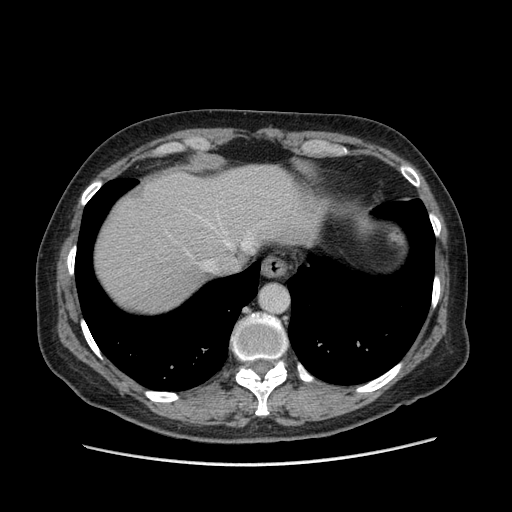

CT image | Abdomen

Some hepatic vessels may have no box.
6 hepatic vessel regions appear at 194 210 233 248, 181 206 193 214, 174 241 192 257, 215 202 222 205, 242 230 253 250, 201 260 216 270.